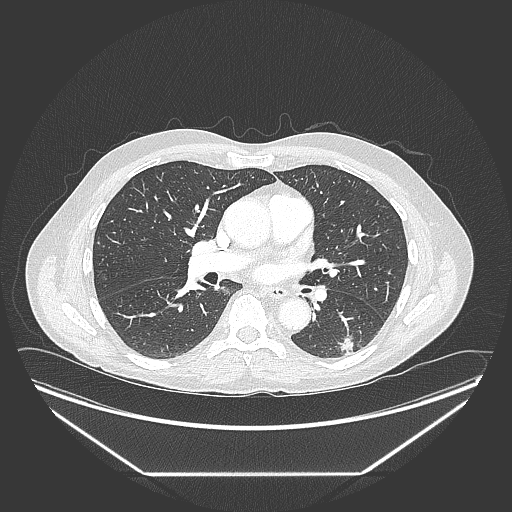

512x512 px. Lung. CT.
lung tumor: 335, 333, 353, 355